Slice 87 of 155; Brain
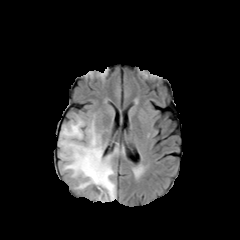
FLAIR magnetic resonance.
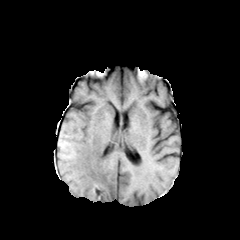
T1-weighted magnetic resonance of the same slice.
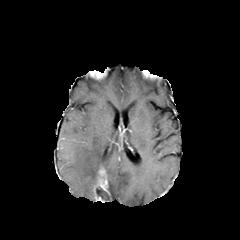
Same slice, post-contrast T1-weighted magnetic resonance.
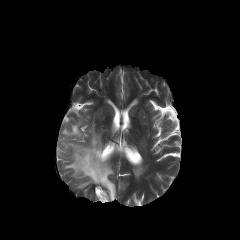
T2-weighted MR image.
Edema: 58 119 118 201.
Enhancing tumor: 98 169 107 191.
Non-enhancing tumor core: 94 171 110 195.